512x512 | Computed tomography

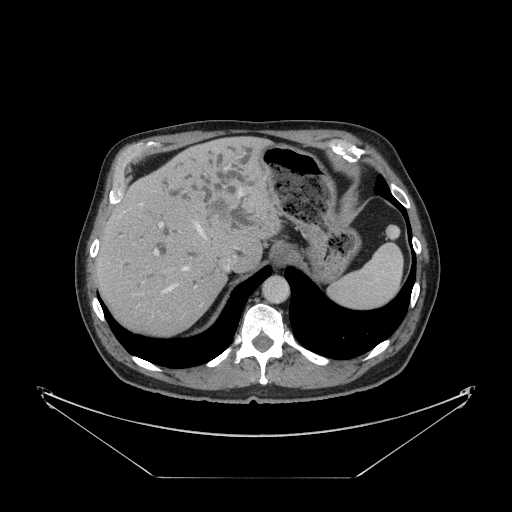
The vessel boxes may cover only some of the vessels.
Hepatic vessel: 181:267:187:270, 238:190:242:196, 138:204:141:206, 162:285:175:292, 225:266:228:269, 154:250:157:254, 195:224:204:235, 159:223:162:226.
Liver tumor: 207:197:237:228.